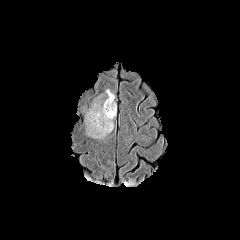
FLAIR MR image.
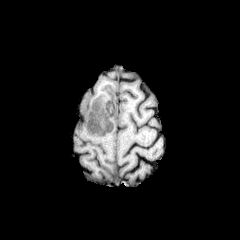
T1-weighted MR image.
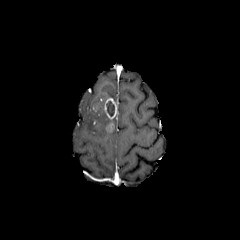
Same slice, post-contrast T1-weighted MR.
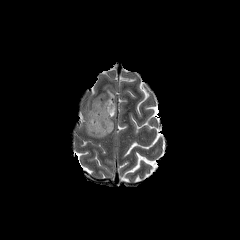
T2-weighted MRI.
Head
The non-enhancing tumor core appears at <bbox>106, 100, 114, 116</bbox>. The edema appears at <bbox>86, 103, 111, 137</bbox>. 2 enhancing tumor regions are bounded by <bbox>105, 122, 113, 131</bbox>, <bbox>104, 97, 117, 118</bbox>.